Brain. Slice 76 of 155. Field of view 240x240 mm.
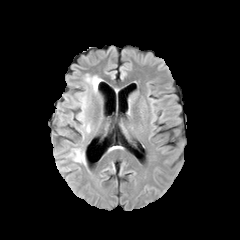
FLAIR MR image.
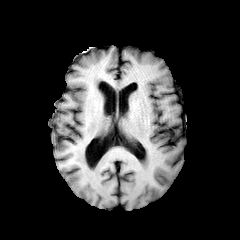
T1-weighted magnetic resonance of the same slice.
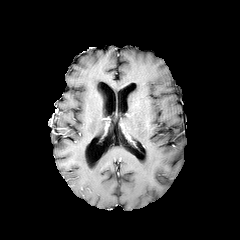
Post-contrast T1-weighted MRI.
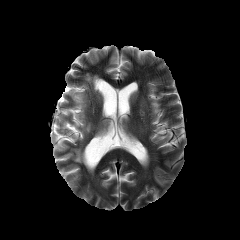
T2-weighted MR image of the same slice.
Edema at bbox=[85, 74, 102, 93]; bbox=[68, 147, 85, 163]; bbox=[69, 87, 91, 139].